CT

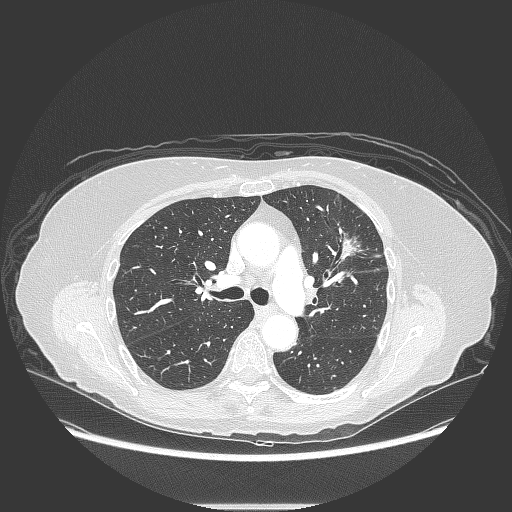 Lung tumor = rect(338, 226, 368, 260).